Abdomen, 512x512, CT slice

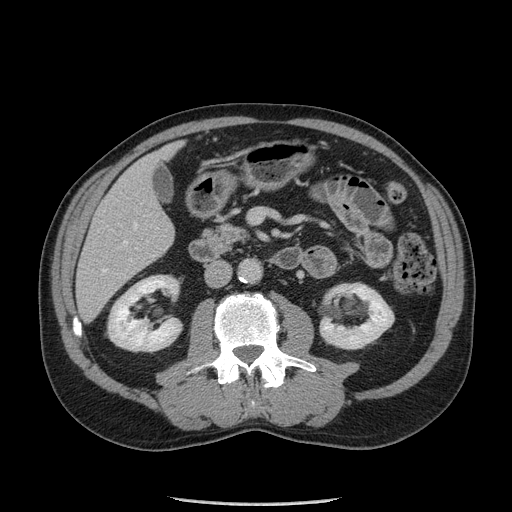
Pancreas = 202:223:248:253.